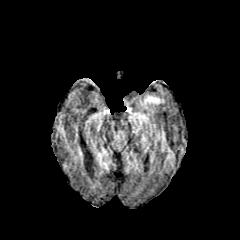
FLAIR MRI.
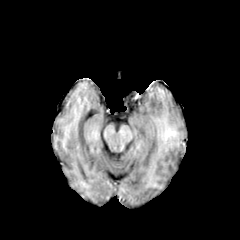
T1-weighted MRI of the same slice.
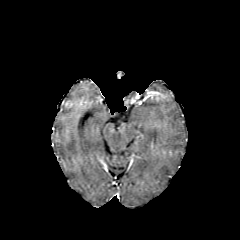
Same slice, post-contrast T1-weighted MRI.
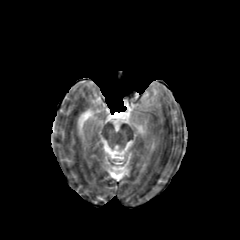
Same slice, T2-weighted magnetic resonance.
240x240 px
edema:
  - (140, 91, 160, 108)